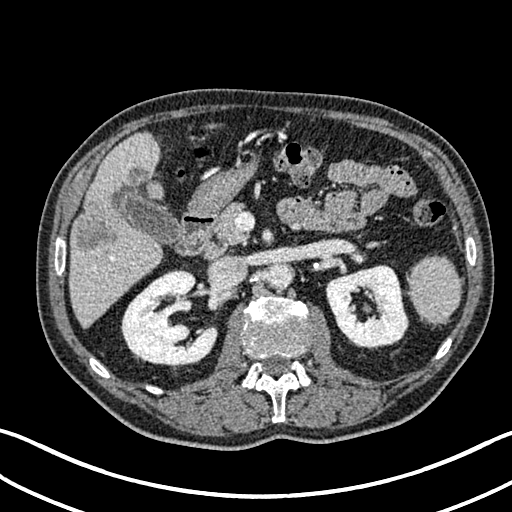
CT
The liver lies within [x1=70, y1=134, x2=163, y2=327]. 2 liver lesion regions are located at [x1=75, y1=201, x2=116, y2=249], [x1=129, y1=168, x2=149, y2=185]. 2 kidney regions are located at [x1=327, y1=266, x2=407, y2=346], [x1=122, y1=271, x2=218, y2=364].